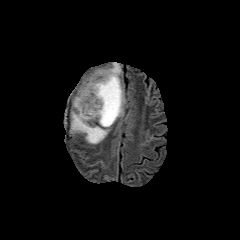
FLAIR MRI.
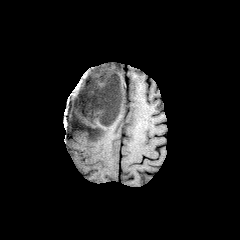
T1-weighted MRI of the same slice.
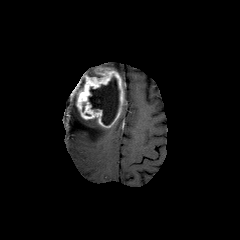
Post-contrast T1-weighted MR image of the same slice.
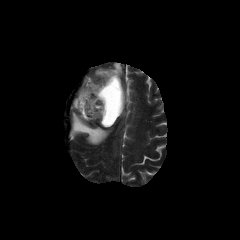
T2-weighted MR image.
Image size 240x240
The enhancing tumor is located at box(75, 68, 127, 127). The non-enhancing tumor core is located at box(89, 78, 119, 125). 3 edema regions are bounded by box(111, 62, 122, 76); box(70, 96, 110, 144); box(125, 92, 130, 106).